Abdomen; CT

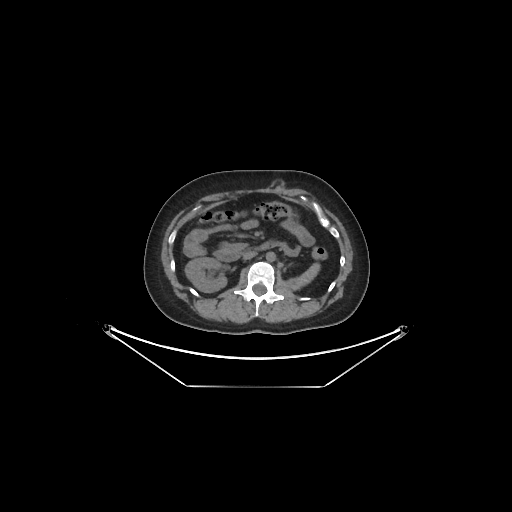 <segmentation>
  <kidney>[185,258,226,292]</kidney>
</segmentation>